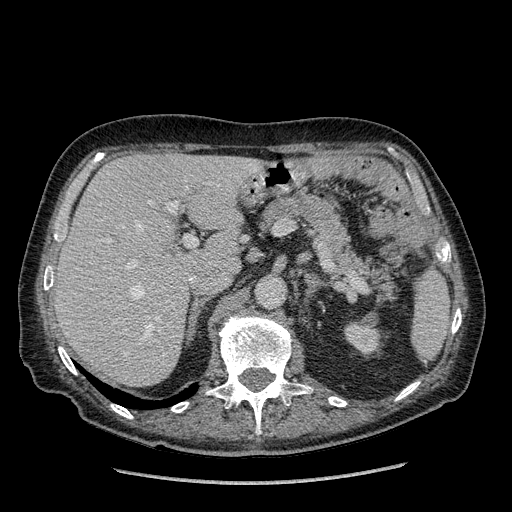 Computed tomography

Annotated regions:
- kidney: bbox=[344, 316, 379, 353]
- liver: bbox=[55, 153, 258, 386]